240x240 px. Slice index 92. Head.
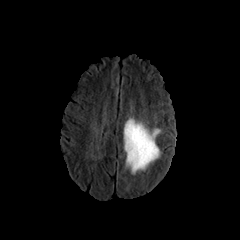
FLAIR MRI.
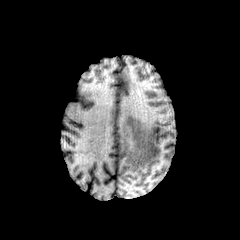
T1-weighted MR.
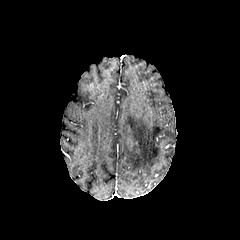
Post-contrast T1-weighted MRI of the same slice.
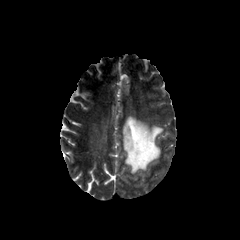
Same slice, T2-weighted MR.
<segmentation>
  <edema>[x1=122, y1=117, x2=161, y2=177]</edema>
</segmentation>